512x512. CT slice. Image width 344 mm. 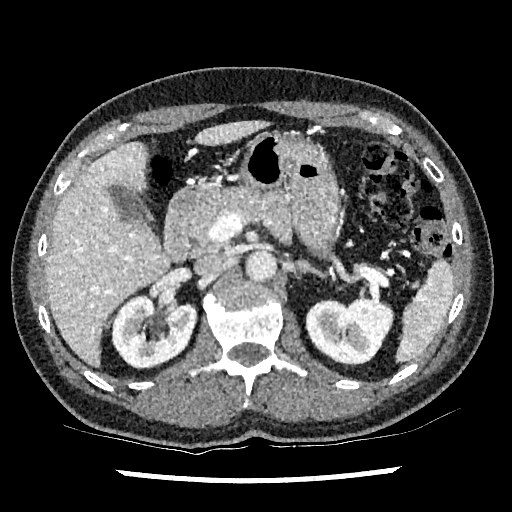
Liver: bounding box 46, 143, 170, 367; 196, 120, 268, 145.
Kidney: bounding box 113, 295, 195, 366; 307, 300, 391, 362.